Image size 512x512 | Abdomen | CT scan slice 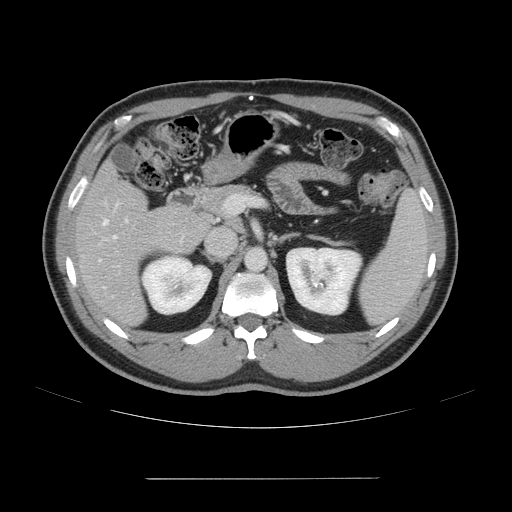

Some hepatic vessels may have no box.
Hepatic vessel: [113,266,119,266], [103,219,107,225], [113,235,116,238], [125,219,127,221], [115,203,117,207].